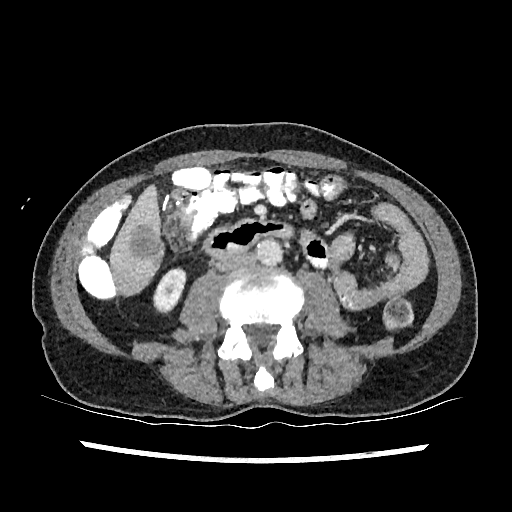 CT scan slice

focal_liver_lesion:
  - region(130, 225, 162, 257)
kidney:
  - region(154, 270, 184, 310)
liver:
  - region(111, 185, 162, 294)